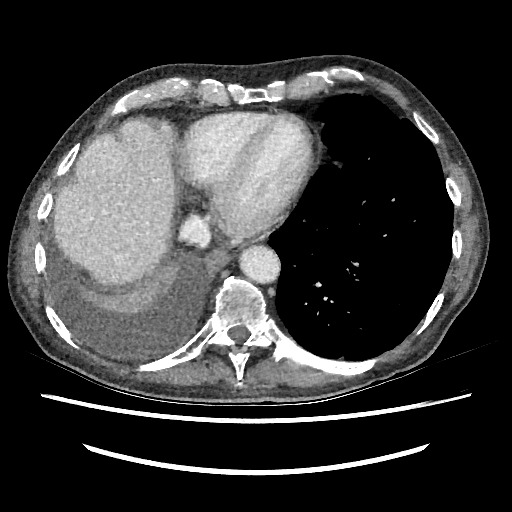
CT slice. Abdomen.

liver: x1=55, y1=119, x2=174, y2=283